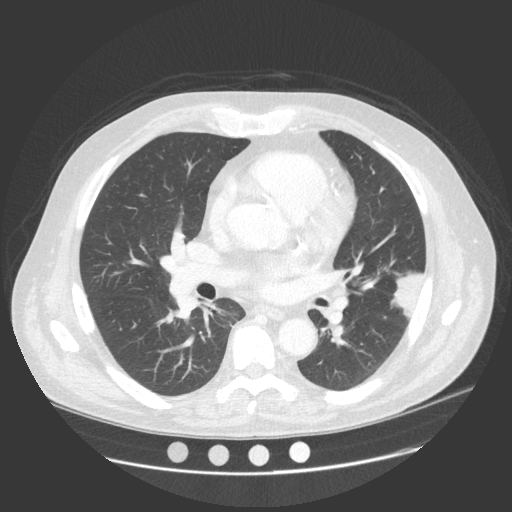 512x512 px | CT slice | Chest

<segmentation>
  <lung_tumor>rect(390, 270, 424, 321)</lung_tumor>
</segmentation>